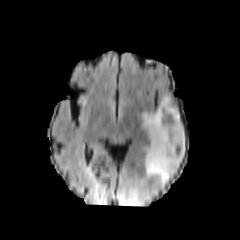
FLAIR magnetic resonance.
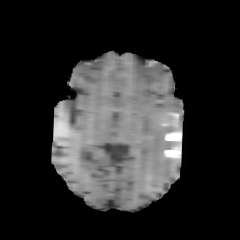
T1-weighted MR.
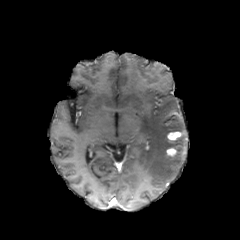
Same slice, post-contrast T1-weighted MR.
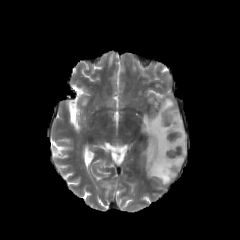
T2-weighted MRI.
Brain. 240x240 px.
{
  "enhancing_tumor": [
    "167 132 182 140",
    "167 148 177 156"
  ],
  "non-enhancing_tumor_core": [
    "169 147 181 157"
  ],
  "edema": [
    "142 95 186 187"
  ]
}